Hippocampus, Slice index 4, Magnetic resonance 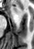
Anterior hippocampus — bbox(13, 6, 18, 12).